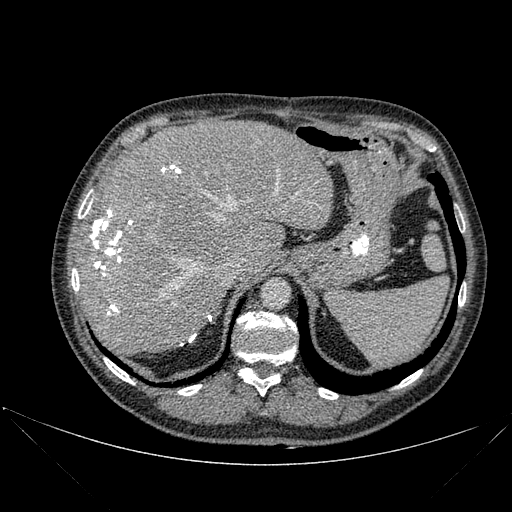
Abdomen; CT image
- liver: (left=79, top=121, right=334, bottom=353)
- bone: (left=397, top=369, right=422, bottom=388), (left=78, top=193, right=91, bottom=218), (left=238, top=368, right=280, bottom=395), (left=237, top=312, right=296, bottom=365), (left=458, top=287, right=465, bottom=306), (left=71, top=269, right=79, bottom=290), (left=104, top=358, right=133, bottom=383), (left=178, top=384, right=201, bottom=395), (left=318, top=388, right=338, bottom=399)
- lung: (left=99, top=345, right=123, bottom=366), (left=189, top=354, right=226, bottom=381), (left=298, top=173, right=465, bottom=394), (left=234, top=299, right=244, bottom=317)